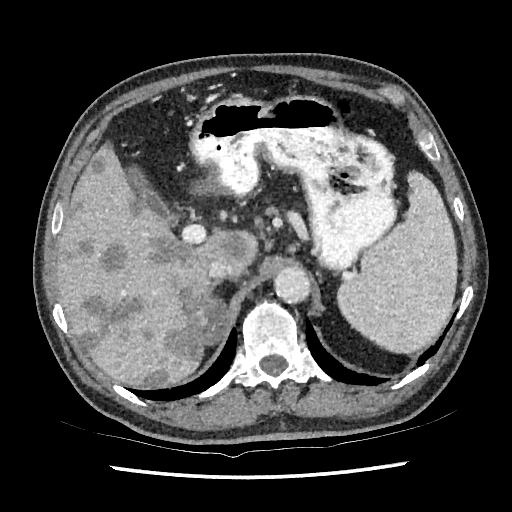 CT. Liver. {
  "liver": [
    "x1=57, y1=143, x2=255, y2=384",
    "x1=194, y1=306, x2=198, y2=337"
  ],
  "focal_liver_lesion": [
    "x1=102, y1=244, x2=127, y2=270",
    "x1=144, y1=371, x2=167, y2=384",
    "x1=141, y1=328, x2=152, y2=340",
    "x1=217, y1=233, x2=245, y2=262",
    "x1=68, y1=199, x2=85, y2=217",
    "x1=91, y1=157, x2=106, y2=174",
    "x1=161, y1=274, x2=212, y2=362",
    "x1=149, y1=233, x2=196, y2=268",
    "x1=81, y1=295, x2=144, y2=349",
    "x1=128, y1=199, x2=144, y2=216",
    "x1=71, y1=239, x2=94, y2=259"
  ]
}